Slice 74 of 155
FLAIR magnetic resonance.
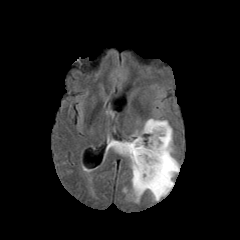
T1-weighted magnetic resonance.
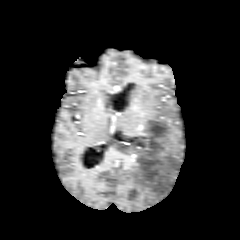
Post-contrast T1-weighted magnetic resonance.
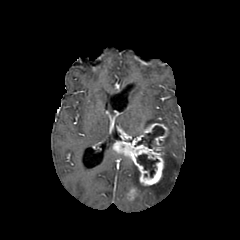
T2-weighted MR image.
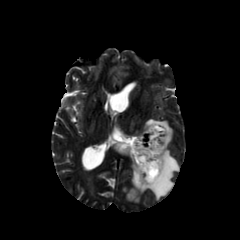
2 enhancing tumor regions are bounded by box=[126, 186, 139, 201]; box=[112, 122, 168, 185]. 3 non-enhancing tumor core regions are bounded by box=[137, 154, 158, 176]; box=[137, 126, 164, 148]; box=[135, 178, 156, 193]. 3 edema regions are located at box=[134, 118, 179, 202]; box=[106, 138, 114, 152]; box=[131, 161, 138, 186].